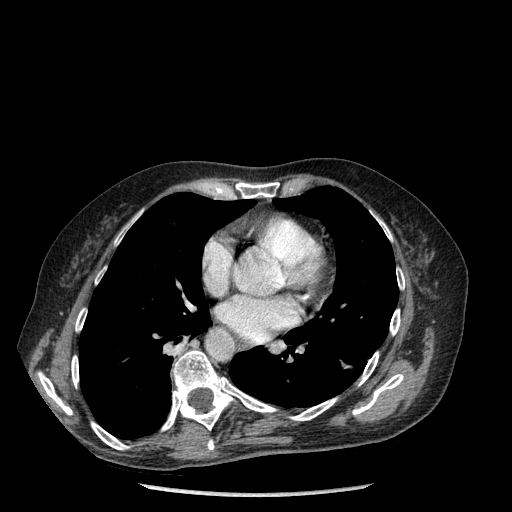
CT scan slice; 512x512
Lung = region(79, 192, 253, 439); region(229, 186, 398, 407).
Bone = region(235, 182, 279, 198); region(75, 308, 86, 331); region(396, 267, 404, 289); region(373, 215, 392, 240); region(352, 374, 403, 415); region(207, 439, 214, 449); region(358, 352, 378, 385); region(290, 398, 337, 420); region(71, 356, 78, 387); region(91, 422, 129, 449); region(226, 189, 236, 198); region(161, 349, 276, 430); region(390, 309, 400, 335); region(114, 210, 142, 245); region(38, 372, 72, 415).